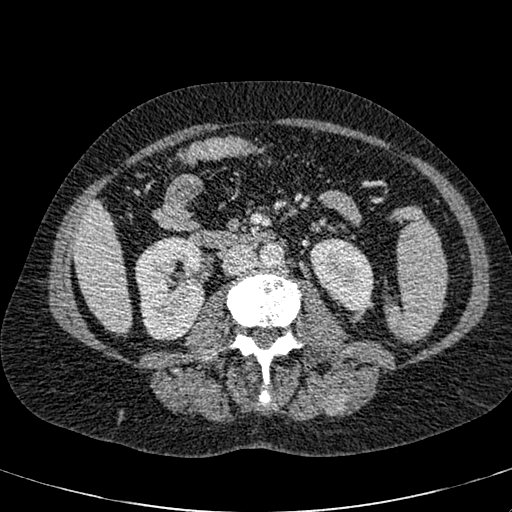

Computed tomography
Kidney: bounding box 136,237,203,339; 311,239,372,313.
Liver: bounding box 75,202,132,332.